Liver. Computed tomography. Slice index 39.

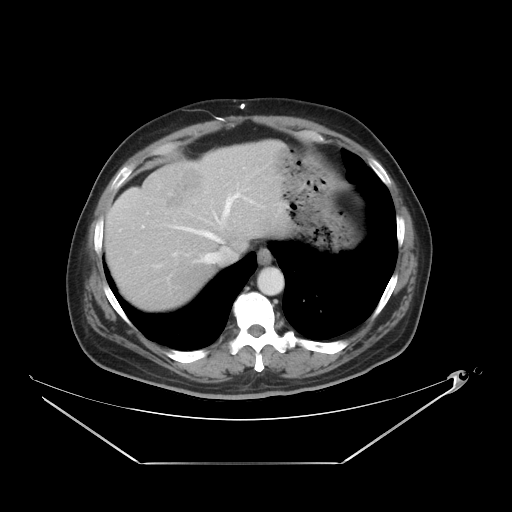
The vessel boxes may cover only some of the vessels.
Hepatic vessel: [x1=220, y1=168, x2=223, y2=171], [x1=205, y1=263, x2=208, y2=263], [x1=210, y1=234, x2=218, y2=239], [x1=206, y1=256, x2=208, y2=258], [x1=182, y1=228, x2=205, y2=235], [x1=226, y1=189, x2=258, y2=212].
Liver tumor: [x1=157, y1=163, x2=207, y2=212].